Image width 436 mm. CT image. Abdomen. Image size 512x512.

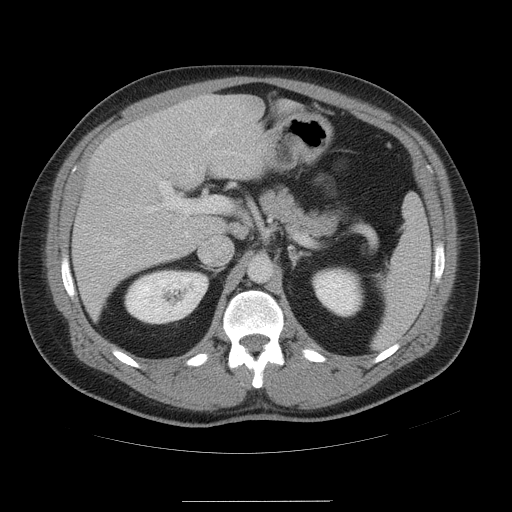

Segmented structures:
- spleen: (x1=373, y1=196, x2=430, y2=350)